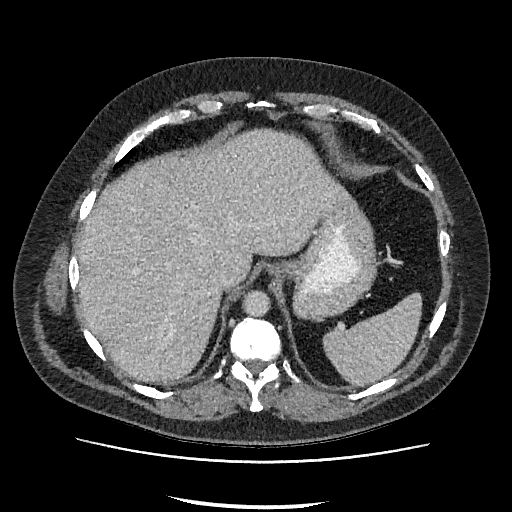 Computed tomography

The liver lies within left=79, top=131, right=351, bottom=379.